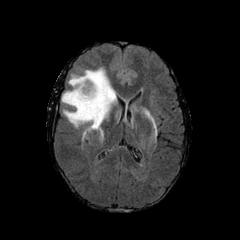
FLAIR magnetic resonance.
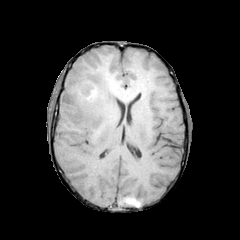
Same slice, T1-weighted MRI.
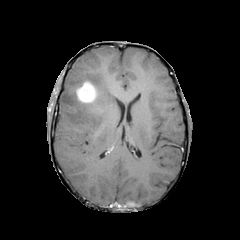
Post-contrast T1-weighted MRI.
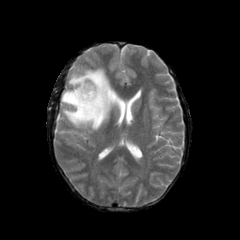
T2-weighted MRI of the same slice.
240x240
Non-enhancing tumor core: 75:89:103:115.
Enhancing tumor: 76:82:97:103.
Edema: 61:67:116:130.